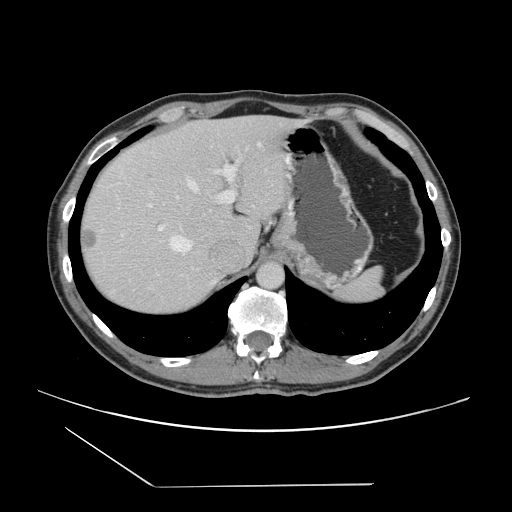
Liver | CT image
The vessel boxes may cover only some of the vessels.
11 hepatic vessel regions are located at <bbox>225, 164, 236, 180</bbox>, <bbox>258, 143, 260, 145</bbox>, <bbox>181, 274, 182, 275</bbox>, <bbox>225, 202, 230, 202</bbox>, <bbox>213, 169, 225, 174</bbox>, <bbox>229, 181, 232, 182</bbox>, <bbox>234, 194, 234, 197</bbox>, <bbox>162, 225, 165, 227</bbox>, <bbox>188, 179, 196, 190</bbox>, <bbox>218, 198, 220, 201</bbox>, <bbox>175, 235, 178, 235</bbox>. The liver tumor appears at <bbox>86, 229, 96, 250</bbox>.